Brain; Slice index 38
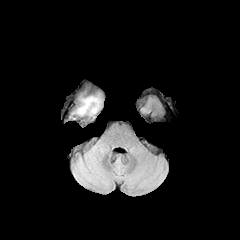
FLAIR MRI.
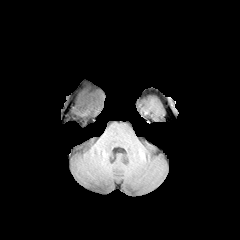
T1-weighted MR of the same slice.
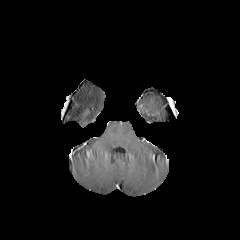
Post-contrast T1-weighted MR.
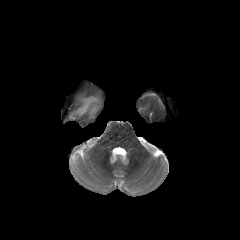
Same slice, T2-weighted MR image.
edema: (75, 96, 100, 116)